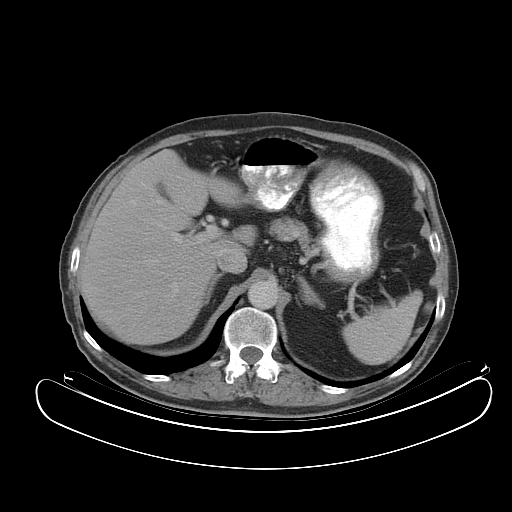 Abdomen. 512x512. Computed tomography.

spleen: l=344, t=293, r=419, b=363